512x512; CT slice 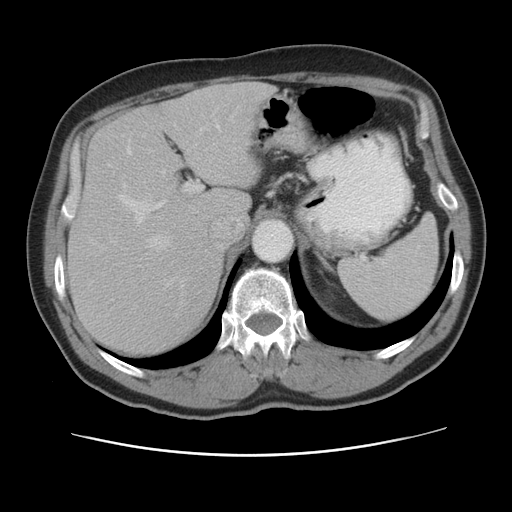

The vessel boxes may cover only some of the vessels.
• hepatic vessel (largest 15 of 16): 166, 280, 171, 285; 213, 180, 244, 182; 145, 198, 166, 213; 121, 135, 123, 136; 126, 140, 131, 154; 117, 193, 143, 210; 123, 184, 125, 187; 183, 179, 201, 190; 136, 214, 144, 223; 199, 170, 212, 180; 193, 142, 195, 144; 161, 170, 164, 174; 186, 148, 188, 155; 187, 157, 195, 167; 200, 127, 203, 130